Image width 240 mm
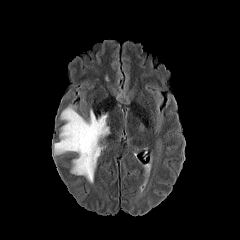
FLAIR magnetic resonance.
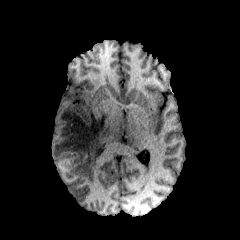
Same slice, T1-weighted MRI.
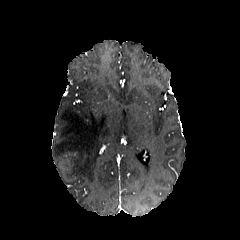
Same slice, post-contrast T1-weighted MR image.
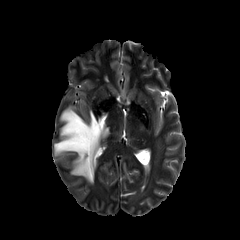
T2-weighted MRI.
edema:
  - <bbox>53, 105, 109, 183</bbox>